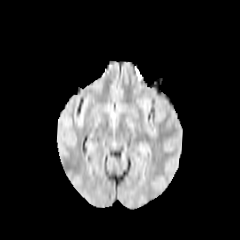
FLAIR MR.
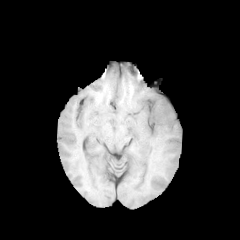
T1-weighted MR image.
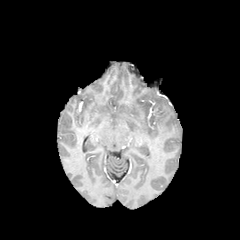
Post-contrast T1-weighted magnetic resonance.
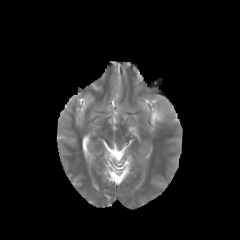
T2-weighted magnetic resonance.
240x240 px
The edema lies within box=[154, 110, 162, 122].